FLAIR MR image.
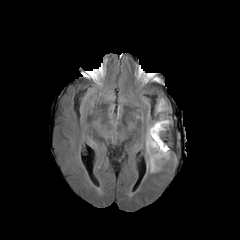
T1-weighted magnetic resonance.
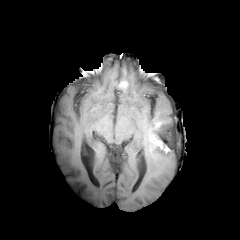
Post-contrast T1-weighted MR image.
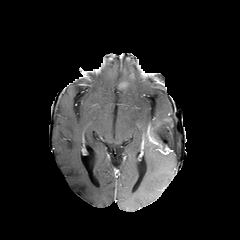
T2-weighted MRI.
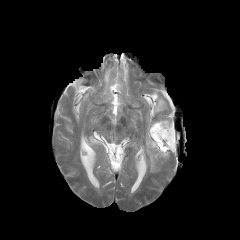
Brain
{
  "non-enhancing_tumor_core": [
    "(x1=152, y1=119, x2=172, y2=152)"
  ],
  "enhancing_tumor": [
    "(x1=147, y1=126, x2=169, y2=154)"
  ],
  "edema": [
    "(x1=142, y1=98, x2=172, y2=172)",
    "(x1=100, y1=84, x2=115, y2=125)"
  ]
}